CT slice, Abdomen 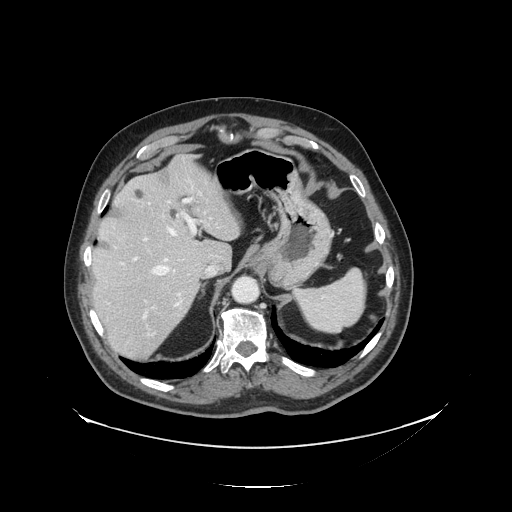 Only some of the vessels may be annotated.
Annotated regions:
• hepatic vessel (principal 15 of 19): (178, 294, 180, 296), (165, 259, 167, 261), (197, 221, 200, 222), (145, 300, 147, 302), (207, 267, 213, 273), (190, 180, 194, 189), (144, 238, 146, 240), (175, 303, 178, 306), (183, 198, 192, 203), (134, 257, 137, 260), (177, 214, 179, 216), (143, 312, 146, 318), (168, 228, 176, 235), (152, 266, 174, 275), (148, 330, 154, 336)
• liver tumor: (135, 189, 144, 198), (158, 167, 170, 184)